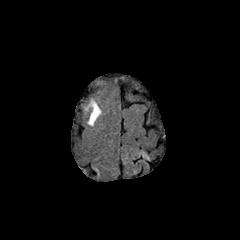
FLAIR MRI.
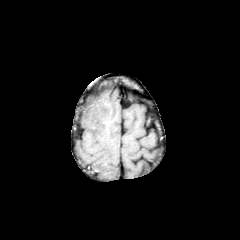
Same slice, T1-weighted MR.
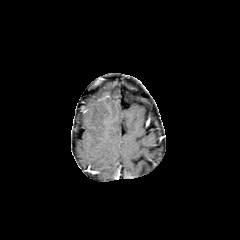
Post-contrast T1-weighted magnetic resonance.
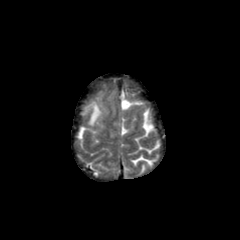
Same slice, T2-weighted MR image.
Edema — box=[87, 101, 101, 125].